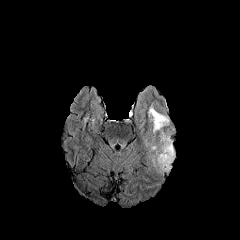
FLAIR magnetic resonance.
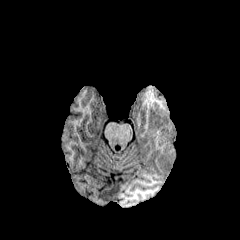
T1-weighted magnetic resonance.
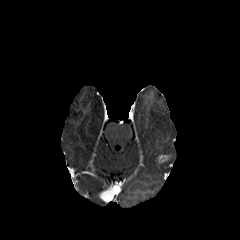
Post-contrast T1-weighted MR.
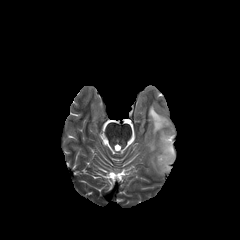
T2-weighted MR image.
The enhancing tumor is bounded by [157, 155, 170, 164]. The edema lies within [145, 104, 175, 175].